Computed tomography | Slice 139/230

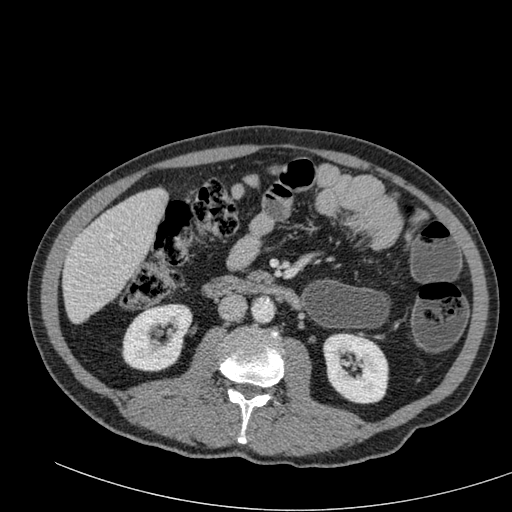
Liver at x1=63 y1=189 x2=167 y2=322.
Kidney at x1=324 y1=334 x2=387 y2=402, x1=123 y1=305 x2=191 y2=370.